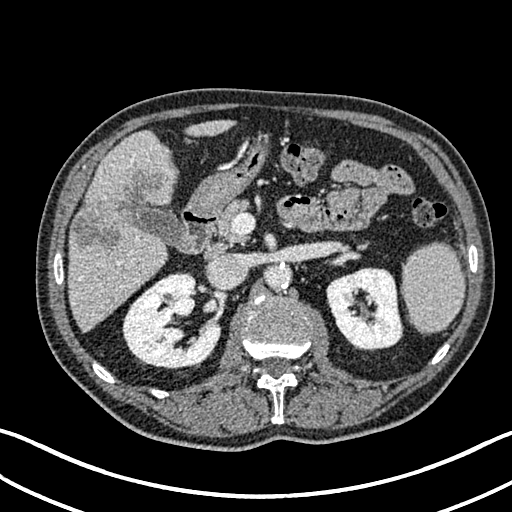
Abdomen | CT image | 512x512
<segmentation>
  <kidney>[x1=327, y1=268, x2=401, y2=348], [x1=205, y1=300, x2=215, y2=310], [x1=123, y1=274, x2=219, y2=367]</kidney>
  <focal_liver_lesion>[x1=73, y1=201, x2=120, y2=248], [x1=124, y1=170, x2=163, y2=202]</focal_liver_lesion>
  <liver>[x1=187, y1=121, x2=233, y2=135], [x1=69, y1=130, x2=175, y2=331]</liver>
</segmentation>